CT, Slice 11 of 39

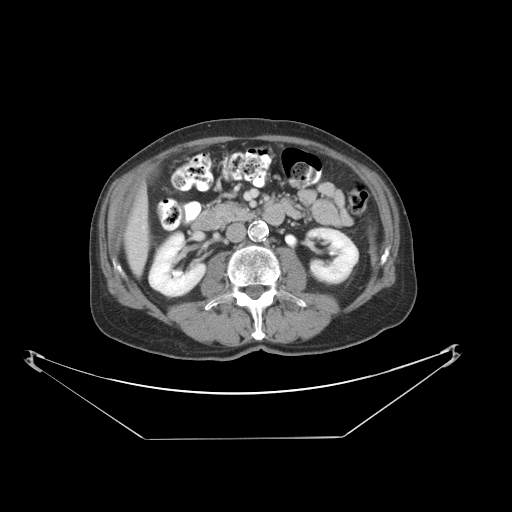

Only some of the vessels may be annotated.
The hepatic vessel lies within region(142, 226, 144, 228).